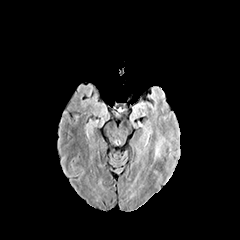
FLAIR MR.
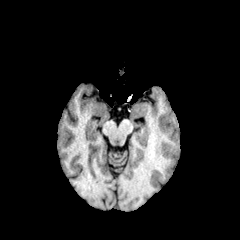
T1-weighted magnetic resonance.
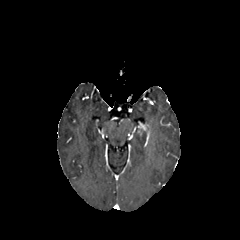
Same slice, post-contrast T1-weighted MR image.
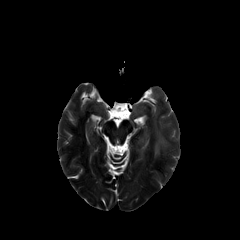
T2-weighted magnetic resonance.
Brain
<segmentation>
  <edema>bbox=[155, 131, 164, 157]</edema>
</segmentation>